CT image, Field of view 700x700 mm 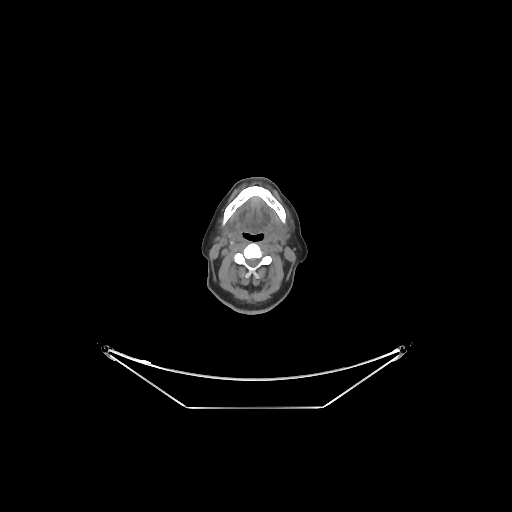
2 bone regions are located at box(234, 243, 271, 277); box(223, 186, 285, 225).